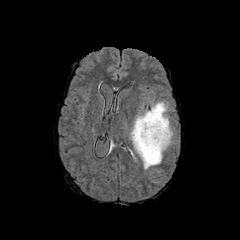
FLAIR MRI.
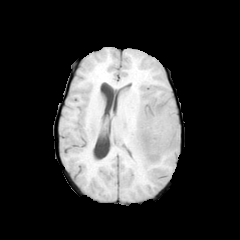
Same slice, T1-weighted MRI.
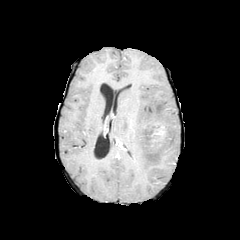
Post-contrast T1-weighted magnetic resonance of the same slice.
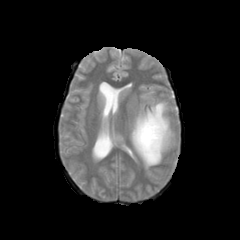
Same slice, T2-weighted MR.
Enhancing tumor: bounding box <bbox>152, 126, 165, 142</bbox>.
Edema: bounding box <bbox>130, 100, 173, 170</bbox>.
Non-enhancing tumor core: bounding box <bbox>136, 120, 166, 153</bbox>.